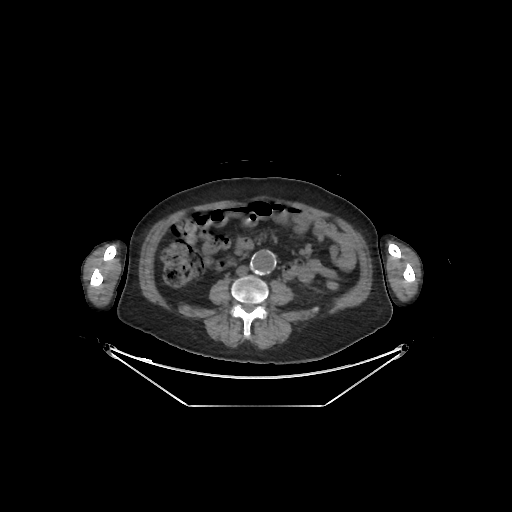
CT scan slice | 512x512

{
  "bone": [
    "x1=90 y1=268 x2=102 y2=286",
    "x1=231 y1=276 x2=268 y2=335",
    "x1=100 y1=245 x2=115 y2=267",
    "x1=388 y1=244 x2=400 y2=258",
    "x1=403 y1=263 x2=414 y2=282"
  ]
}